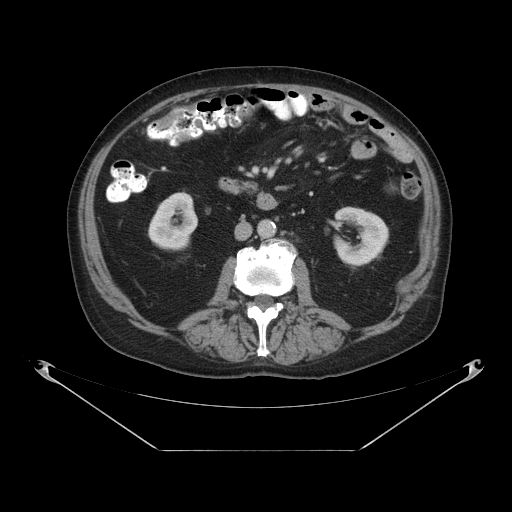

CT image.
2 colon tumor regions appear at <box>176,133,189,141</box>, <box>156,110,180,129</box>.